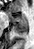 Hippocampus; MR image
Segmented structures:
* posterior hippocampus: {"x1": 13, "y1": 24, "x2": 27, "y2": 33}
* anterior hippocampus: {"x1": 8, "y1": 12, "x2": 27, "y2": 23}